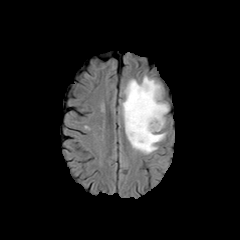
FLAIR MR.
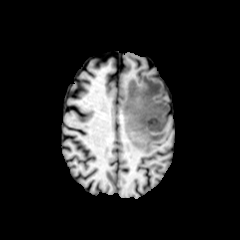
T1-weighted MRI of the same slice.
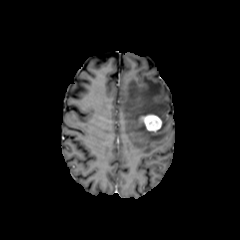
Post-contrast T1-weighted MR image of the same slice.
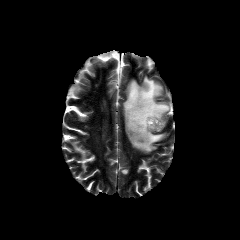
T2-weighted MRI of the same slice.
The edema is at region(122, 76, 169, 153). The enhancing tumor appears at region(139, 114, 162, 131).